Slice 28 of 247. CT scan slice. Image width 500 mm.
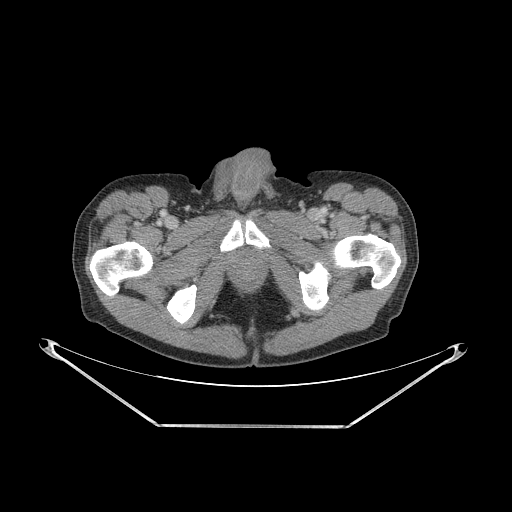 5 bone regions appear at (left=299, top=262, right=329, bottom=309), (left=333, top=234, right=400, bottom=288), (left=167, top=285, right=196, bottom=323), (left=220, top=220, right=269, bottom=251), (left=90, top=242, right=152, bottom=295).